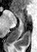

Magnetic resonance; Medial temporal lobe
{"posterior_hippocampus": ["l=6, t=19, r=24, b=44"], "anterior_hippocampus": ["l=13, t=10, r=24, b=18"]}